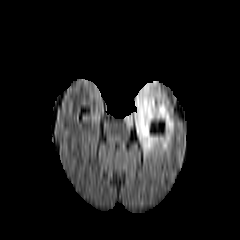
FLAIR MR image.
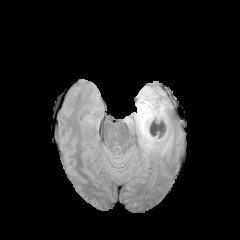
T1-weighted MR image of the same slice.
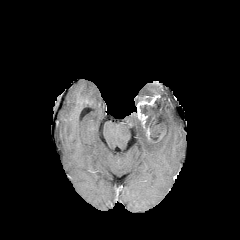
Post-contrast T1-weighted MRI.
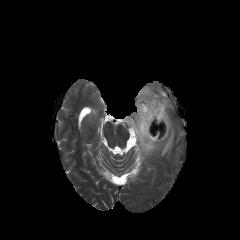
T2-weighted MR.
Brain
<segmentation>
  <enhancing_tumor>bbox=[136, 94, 160, 127]</enhancing_tumor>
  <edema>bbox=[124, 84, 173, 156]</edema>
</segmentation>